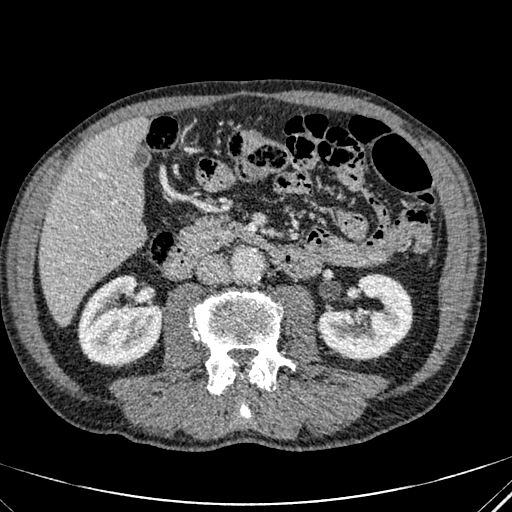

Computed tomography.

Segmented structures:
- kidney: box=[79, 276, 161, 363]; box=[320, 275, 411, 358]
- liver: box=[40, 117, 145, 324]